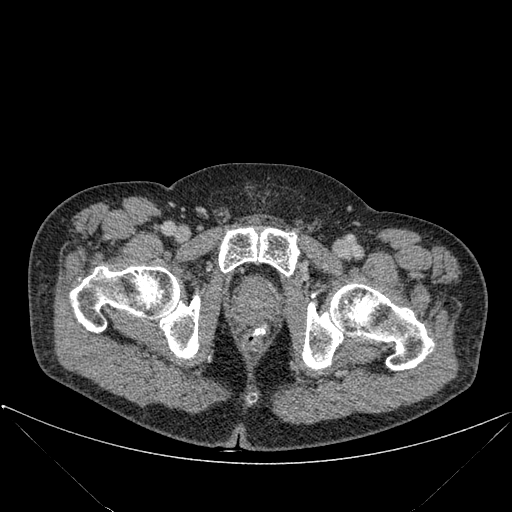
CT slice
3 bone regions are bounded by [219,228,299,275], [302,284,433,370], [70,266,200,358].